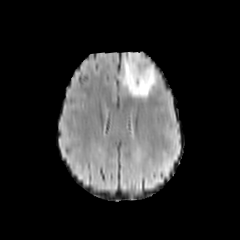
FLAIR magnetic resonance.
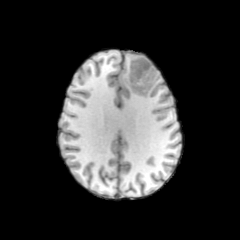
T1-weighted MR image.
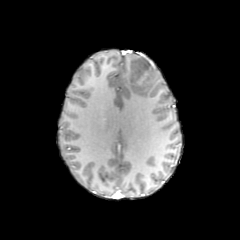
Same slice, post-contrast T1-weighted MR image.
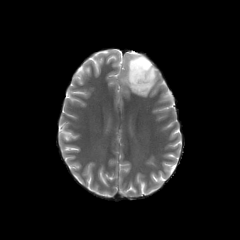
T2-weighted MR.
Head | Image size 240x240
{"non-enhancing_tumor_core": ["x1=128 y1=56 x2=154 y2=95"], "edema": ["x1=120 y1=52 x2=141 y2=95", "x1=139 y1=55 x2=157 y2=83"]}